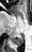

Medial temporal lobe, Magnetic resonance

Posterior hippocampus: bounding box l=13, t=35, r=23, b=45.